Lower abdomen. CT image. Slice index 98. Field of view 391x391 mm.

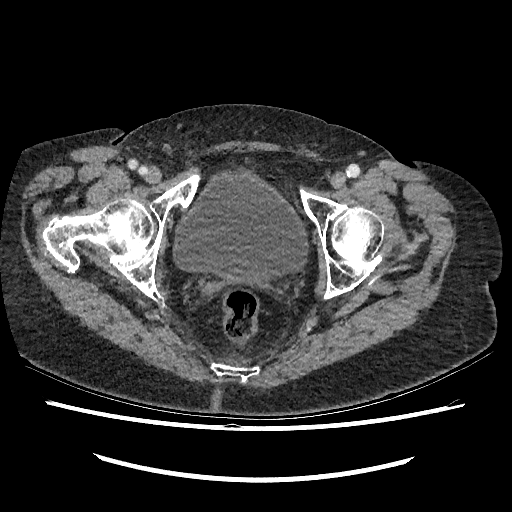 Urinary bladder: bounding box <box>173,174,308,288</box>.